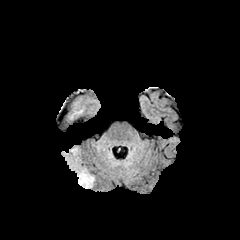
FLAIR MR.
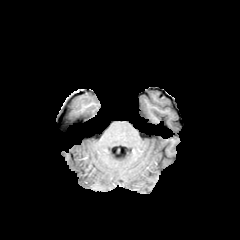
T1-weighted MR.
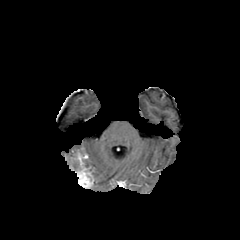
Post-contrast T1-weighted MR image of the same slice.
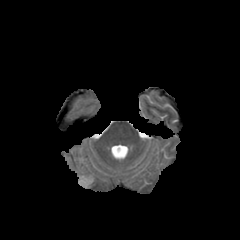
Same slice, T2-weighted magnetic resonance.
enhancing tumor: x1=75 y1=167 x2=94 y2=188